Slice index 130; 512x512; CT scan slice; Field of view 428x428 mm

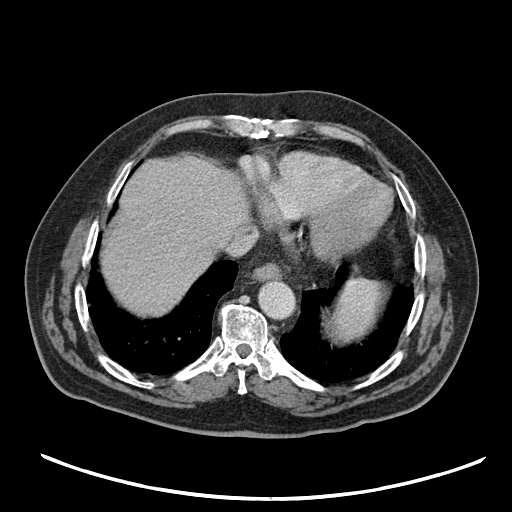 spleen:
  - (x1=331, y1=281, x2=386, y2=341)